Field of view 344x344 mm. CT image.
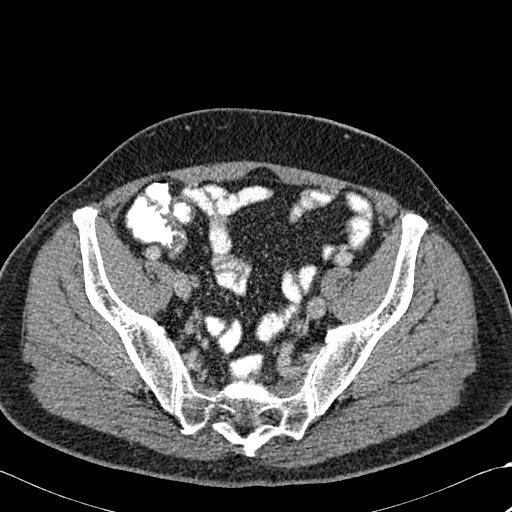 {"bone": ["73 207 427 455"]}